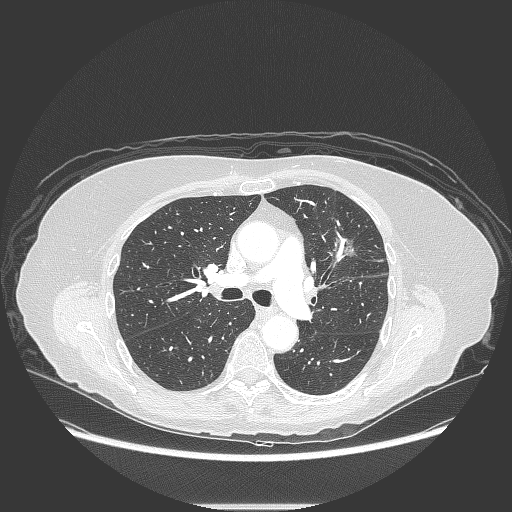

Thorax. CT. lung tumor: <box>332,237,358,262</box>